Abdomen, Image width 396 mm, CT scan slice, Slice 87/144 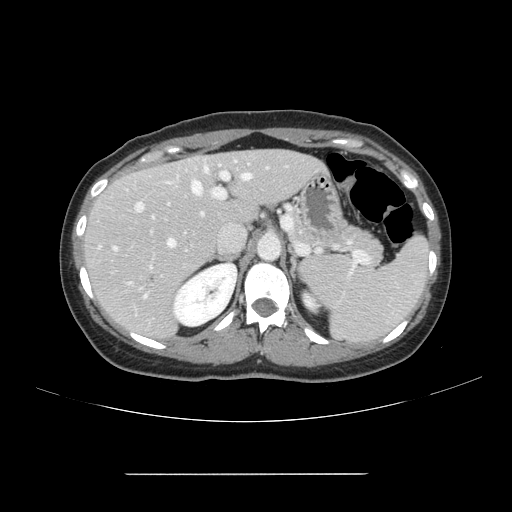
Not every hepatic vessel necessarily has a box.
hepatic vessel: (201,213,203,214), (136,203,143,211), (167,181,171,183), (212,188,225,198), (113,246,117,250), (242,173,250,179), (144,294,146,297), (192,181,201,194), (220,171,228,179), (168,239,175,246), (219,165,220,166), (204,166,207,171)